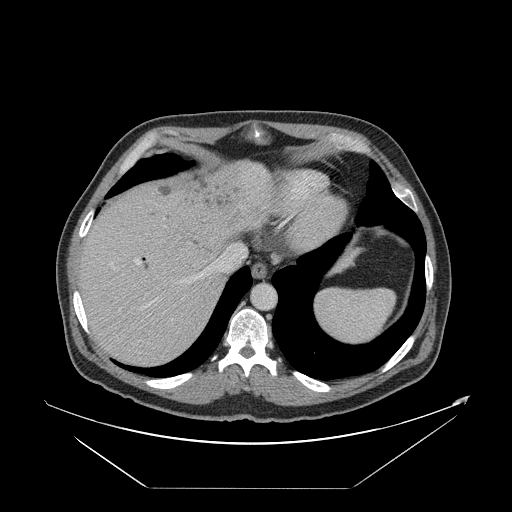 Liver | Image size 512x512 | Computed tomography
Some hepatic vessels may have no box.
5 hepatic vessel regions appear at (176,245,245,283), (111,264,112,266), (171,319,172,320), (140,298,158,310), (134,258,141,265).